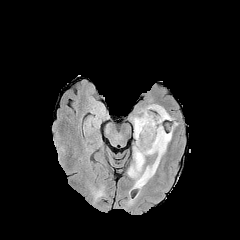
FLAIR MRI.
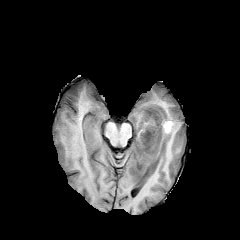
T1-weighted MRI of the same slice.
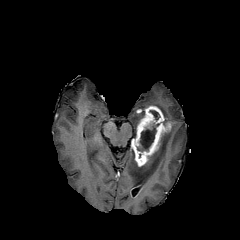
Post-contrast T1-weighted magnetic resonance.
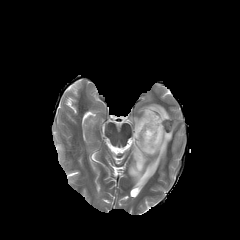
T2-weighted MR image.
Head
Edema at <bbox>127, 121, 177, 190</bbox>, <bbox>146, 104, 174, 120</bbox>, <bbox>130, 116, 140, 137</bbox>.
Enhancing tumor at <bbox>131, 106, 170, 166</bbox>.
Non-enhancing tumor core at <bbox>137, 118, 170, 152</bbox>, <bbox>149, 110, 160, 121</bbox>.